FLAIR magnetic resonance.
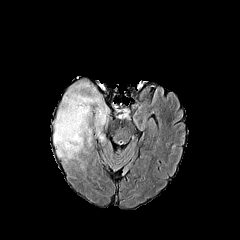
T1-weighted MR image.
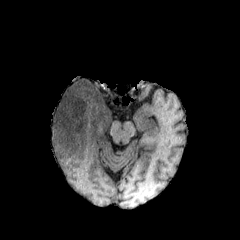
Post-contrast T1-weighted MR.
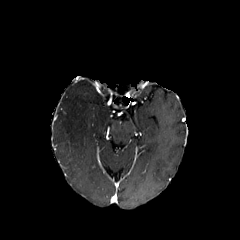
T2-weighted magnetic resonance.
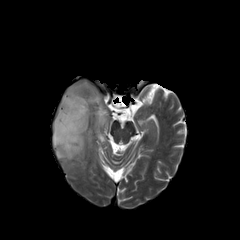
Brain
Annotated regions:
• edema: bbox=[52, 80, 110, 167]